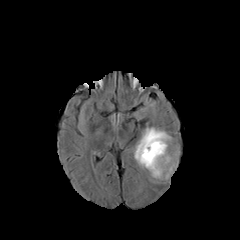
FLAIR magnetic resonance.
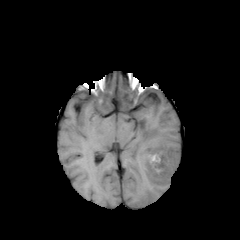
T1-weighted MR.
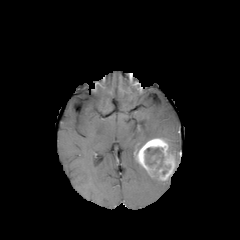
Post-contrast T1-weighted magnetic resonance of the same slice.
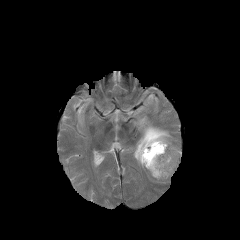
T2-weighted MRI.
240x240 | Brain
The enhancing tumor is at (x1=135, y1=138, x2=178, y2=180). The edema is located at (x1=130, y1=122, x2=180, y2=162). 3 non-enhancing tumor core regions appear at (x1=168, y1=141, x2=178, y2=163), (x1=137, y1=137, x2=162, y2=152), (x1=145, y1=147, x2=164, y2=169).